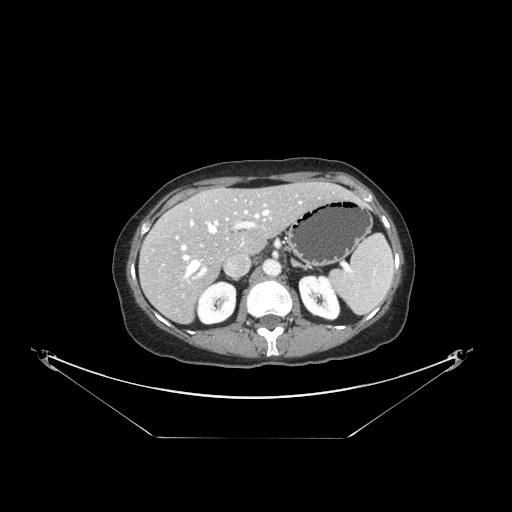

Computed tomography. Abdomen.
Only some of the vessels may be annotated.
<segmentation>
  <hepatic_vessel>201, 268, 204, 273; 190, 221, 192, 224; 238, 222, 251, 226; 264, 211, 267, 214; 208, 222, 216, 231; 182, 246, 185, 249; 256, 215, 258, 217</hepatic_vessel>
</segmentation>